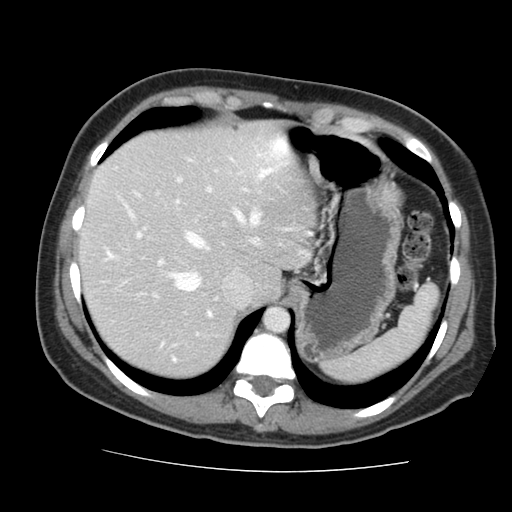
Computed tomography

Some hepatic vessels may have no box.
<segmentation partial="true">
  <hepatic_vessel shown="15" total="17">137:233:140:237, 235:211:242:221, 158:261:162:264, 124:205:132:218, 251:238:257:243, 106:251:111:259, 177:178:180:181, 242:189:245:190, 258:169:273:178, 250:213:258:224, 172:273:199:290, 256:154:262:157, 208:312:210:316, 207:187:211:191, 271:140:286:165</hepatic_vessel>
</segmentation>